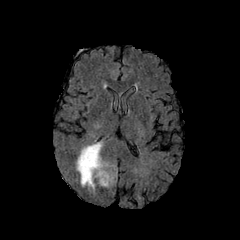
FLAIR MR image.
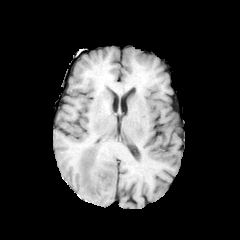
T1-weighted MR.
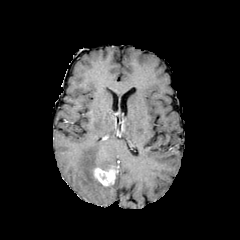
Post-contrast T1-weighted magnetic resonance of the same slice.
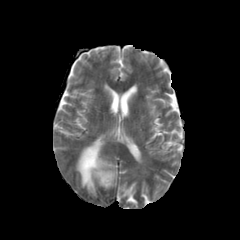
T2-weighted MRI of the same slice.
Brain
The edema is located at [76,142,108,190]. The enhancing tumor is at [93,165,117,186].